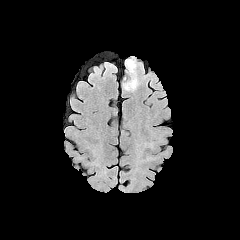
FLAIR MR.
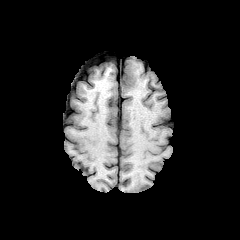
Same slice, T1-weighted MRI.
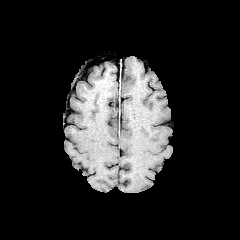
Post-contrast T1-weighted MR.
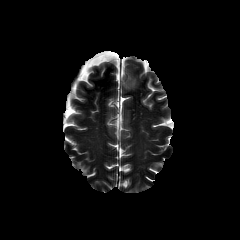
T2-weighted MR image.
<segmentation>
  <edema>bbox=[123, 59, 139, 90]</edema>
</segmentation>